Liver. Image size 512x512. CT image. Slice index 61.

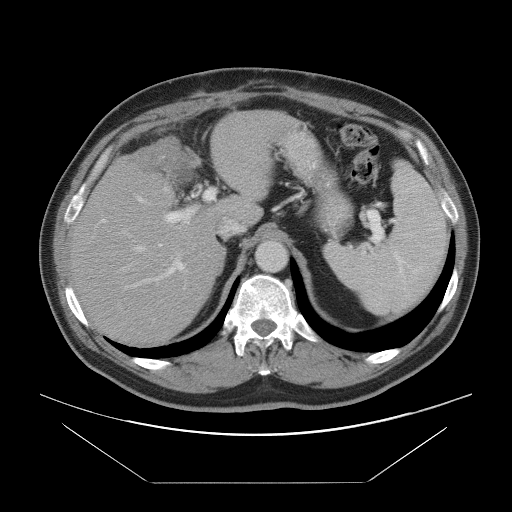
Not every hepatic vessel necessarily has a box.
<segmentation>
  <hepatic_vessel>l=165, t=213, r=179, b=220; l=137, t=197, r=144, b=201; l=224, t=217, r=226, b=219; l=125, t=277, r=159, b=287; l=183, t=216, r=188, b=222; l=100, t=219, r=105, b=221; l=165, t=256, r=184, b=274</hepatic_vessel>
  <liver_tumor>l=131, t=144, r=186, b=172</liver_tumor>
</segmentation>